FLAIR MR image.
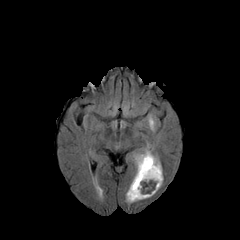
T1-weighted MR image.
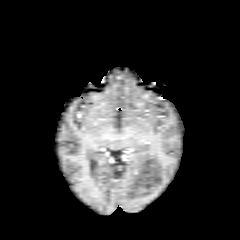
Post-contrast T1-weighted MRI.
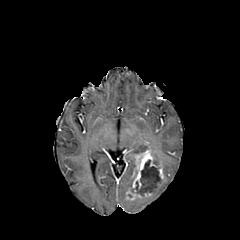
T2-weighted MRI.
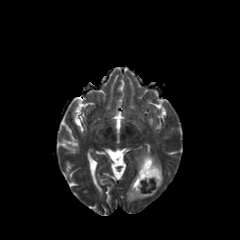
Brain.
enhancing_tumor:
  - (125,150,157,200)
  - (143,191,158,198)
  - (158,168,165,179)
edema:
  - (152,152,161,167)
  - (133,153,141,172)
non-enhancing_tumor_core:
  - (129,171,137,197)
  - (140,160,163,195)